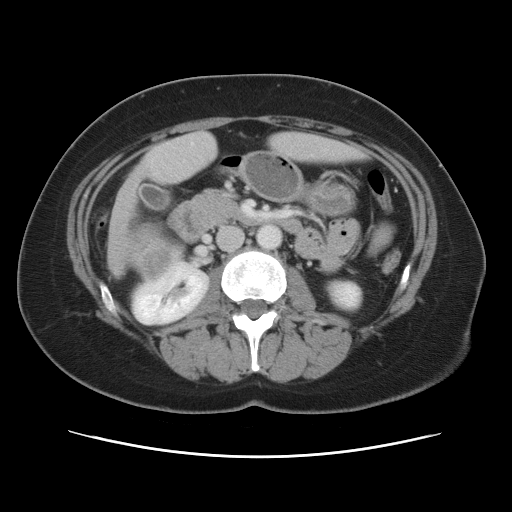

CT image; Abdomen

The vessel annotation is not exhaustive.
* liver tumor: (left=140, top=249, right=167, bottom=278)